Brain; Slice 65 of 155
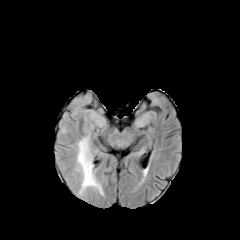
FLAIR MRI.
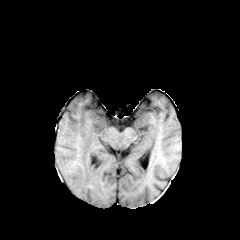
T1-weighted MR.
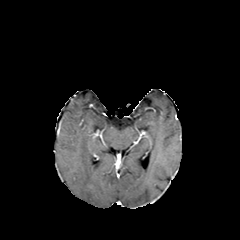
Same slice, post-contrast T1-weighted magnetic resonance.
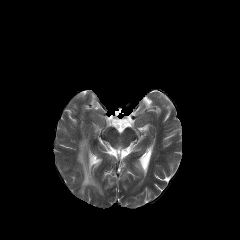
T2-weighted MRI of the same slice.
Findings:
* edema: box=[76, 137, 102, 194]